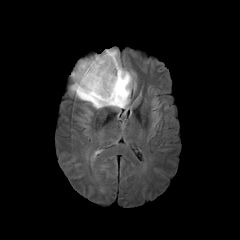
FLAIR MR image.
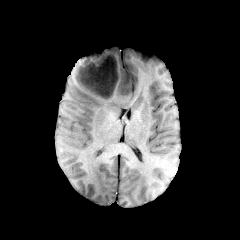
T1-weighted magnetic resonance.
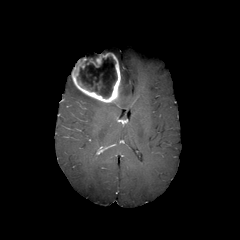
Post-contrast T1-weighted MRI.
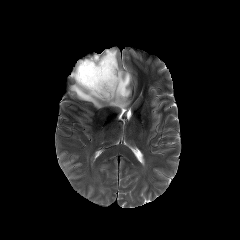
T2-weighted MR image.
Head.
{"non-enhancing_tumor_core": ["(77,54,117,97)"], "edema": ["(69,48,135,111)"], "enhancing_tumor": ["(72,53,120,104)"]}